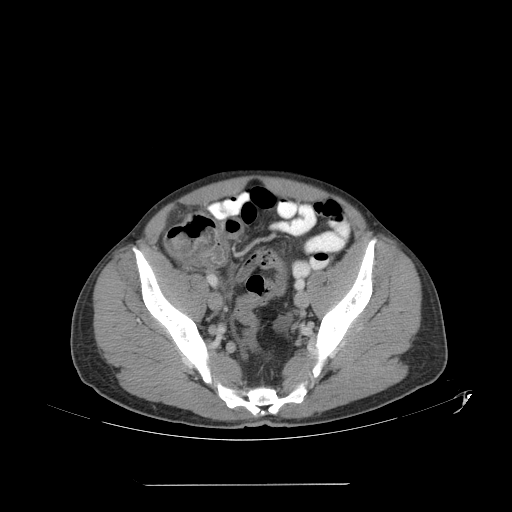
CT scan slice
The colon tumor lies within [x1=165, y1=229, x2=226, y2=267].